Slice 111 of 155 | Brain | Field of view 240x240 mm
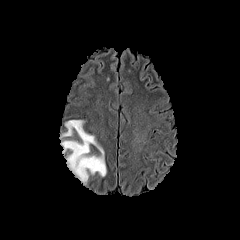
FLAIR MR image.
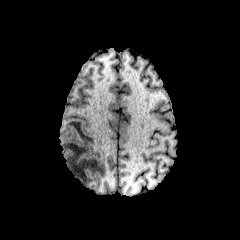
Same slice, T1-weighted magnetic resonance.
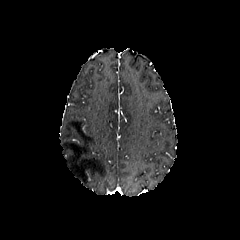
Post-contrast T1-weighted MR image of the same slice.
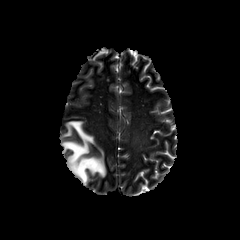
T2-weighted MR.
Edema: box=[59, 120, 106, 185].